Head
FLAIR MRI.
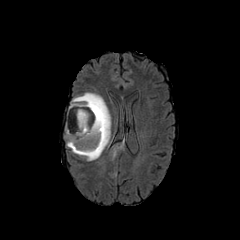
T1-weighted magnetic resonance.
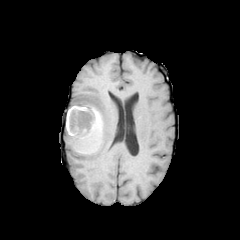
Post-contrast T1-weighted MRI.
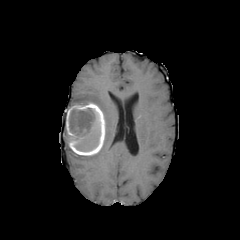
T2-weighted MR.
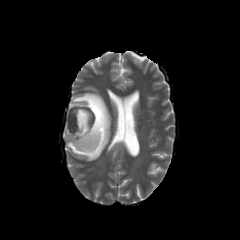
{"edema": ["(70,92,111,161)"], "enhancing_tumor": ["(65,103,105,155)"], "non-enhancing_tumor_core": ["(77,129,99,149)", "(69,108,96,136)"]}